Brain. 240x240 px. Field of view 240 mm wide, 1.00 mm slice spacing.
FLAIR MR image.
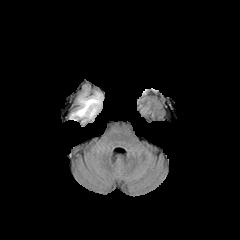
T1-weighted magnetic resonance.
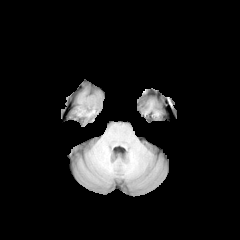
Post-contrast T1-weighted MRI.
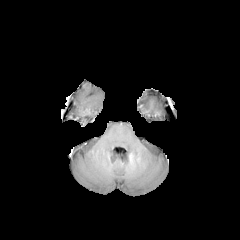
T2-weighted MR image.
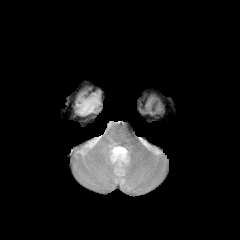
edema:
  - <box>74,93,101,119</box>